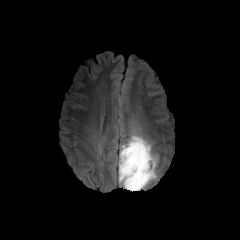
FLAIR MRI.
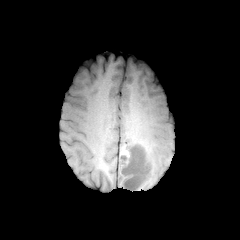
Same slice, T1-weighted MR.
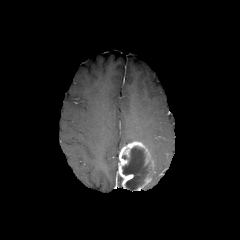
Post-contrast T1-weighted MRI.
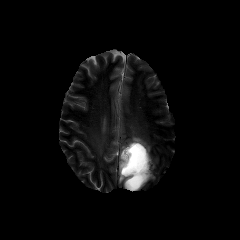
Same slice, T2-weighted MRI.
Brain
Enhancing tumor = (118, 141, 154, 190).
Non-enhancing tumor core = (122, 146, 150, 190).
Edema = (118, 129, 158, 181).